FLAIR MR image.
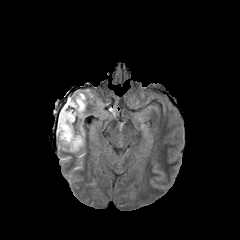
T1-weighted MRI.
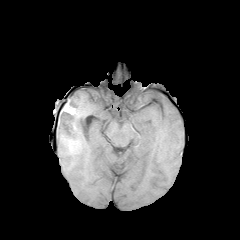
Post-contrast T1-weighted magnetic resonance.
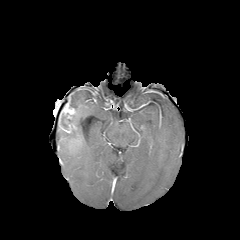
T2-weighted MRI.
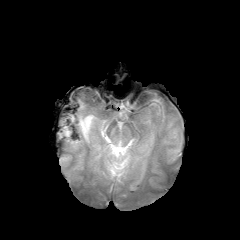
Head
Non-enhancing tumor core = 61:103:77:118, 81:120:87:137.
Edema = 57:91:97:156.